Image size 512x512; Computed tomography; Abdomen

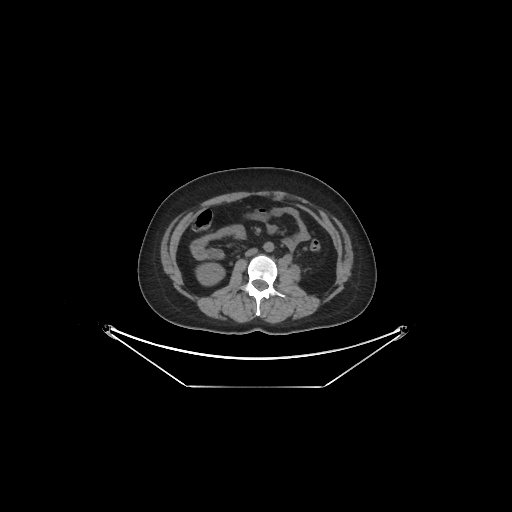

The kidney is at box=[197, 263, 223, 284].